Computed tomography, Image size 512x512, Abdomen 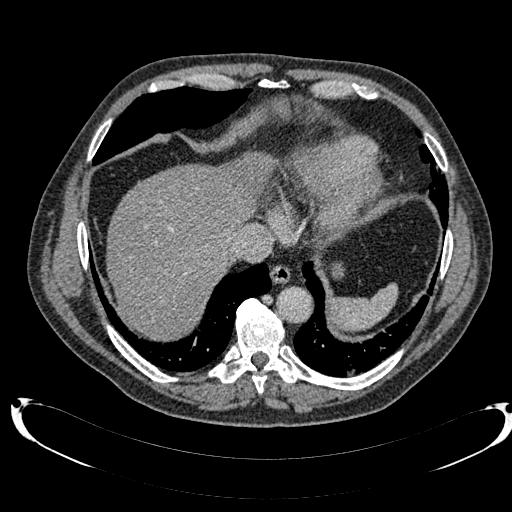 {
  "liver": [
    "x1=106 y1=152 x2=276 y2=338"
  ]
}